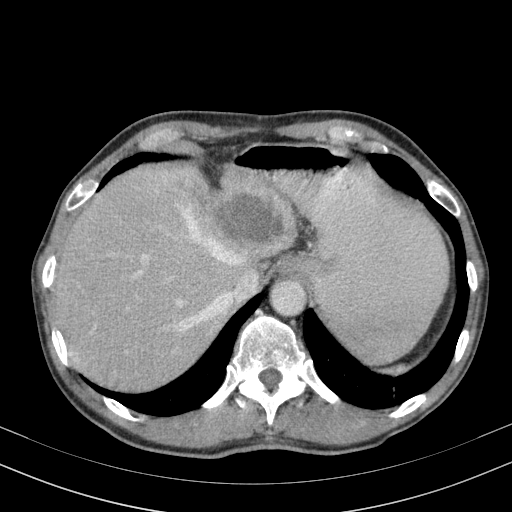 CT; 512x512; Abdomen
<segmentation>
  <liver>x1=56 y1=163 x2=296 y2=392</liver>
  <focal_liver_lesion>x1=216 y1=195 x2=282 y2=243</focal_liver_lesion>
</segmentation>